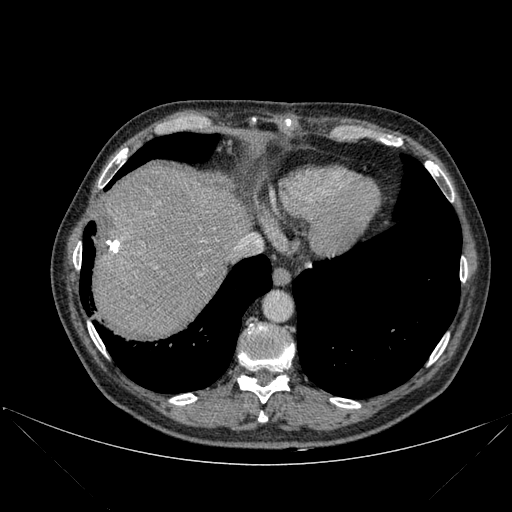 512x512 | CT slice | Abdomen
Bone = (88, 322, 106, 355), (460, 258, 467, 282), (73, 242, 81, 269), (238, 375, 289, 403), (170, 393, 196, 404), (428, 336, 448, 364), (425, 161, 453, 196), (99, 149, 126, 187), (382, 139, 401, 145), (257, 411, 267, 422), (330, 398, 360, 408), (239, 325, 294, 371).
Lung = (94, 254, 271, 393), (293, 154, 461, 397), (105, 132, 218, 189), (79, 221, 95, 313).
Liver = (93, 167, 250, 341).